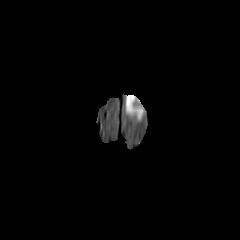
FLAIR MRI.
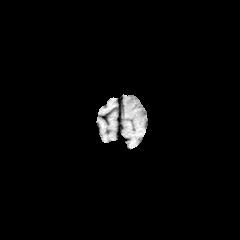
Same slice, T1-weighted MR.
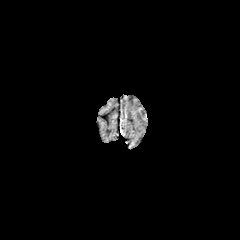
Post-contrast T1-weighted MRI.
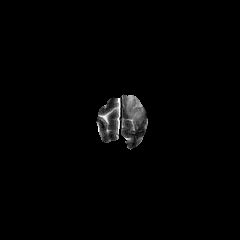
Same slice, T2-weighted MR.
Head.
Edema: bounding box region(125, 95, 143, 121).